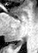

MRI slice | Medial temporal lobe

• posterior hippocampus: (11,40,23,48)